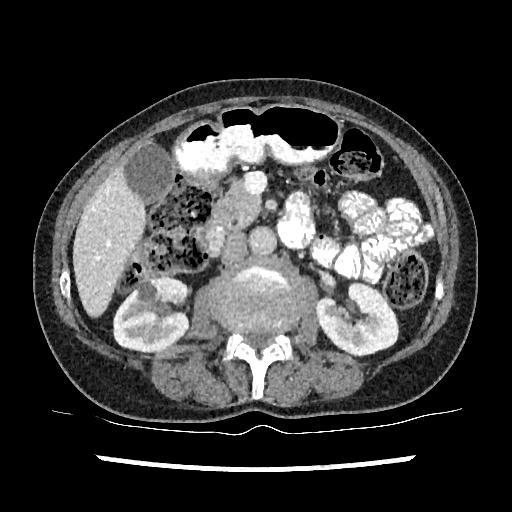 Liver; CT slice
- kidney: [317,284,397,354], [114,279,189,350]
- liver: [74,169,146,316]